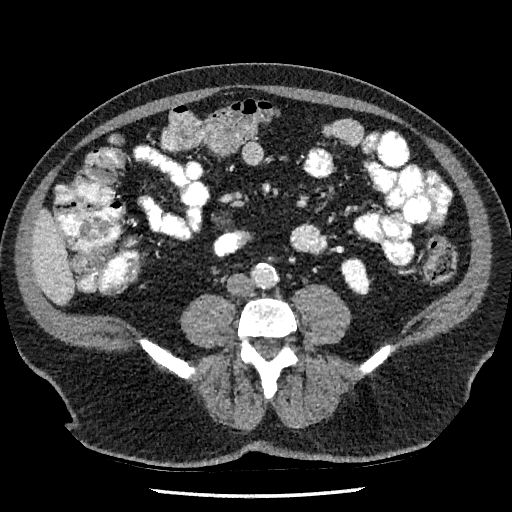
CT
The liver lies within 32,209,73,303. The kidney is bounded by 342,260,368,293.